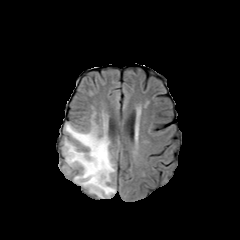
FLAIR magnetic resonance.
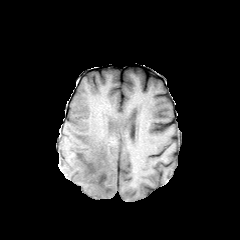
T1-weighted magnetic resonance.
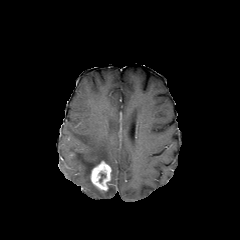
Post-contrast T1-weighted MR.
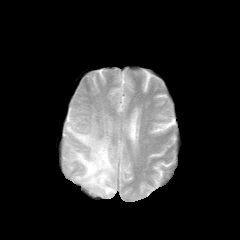
T2-weighted magnetic resonance.
Head | 240x240 px
<segmentation>
  <enhancing_tumor>90 161 111 191</enhancing_tumor>
  <edema>64 112 115 198</edema>
</segmentation>